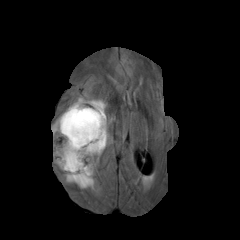
FLAIR MR.
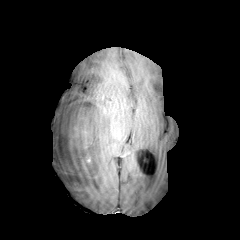
T1-weighted magnetic resonance of the same slice.
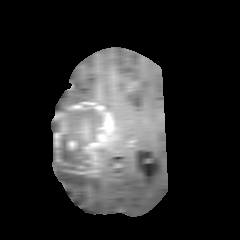
Post-contrast T1-weighted MR.
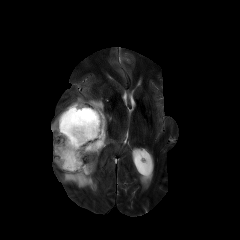
Same slice, T2-weighted MR.
Brain
{
  "edema": [
    "bbox(53, 138, 96, 189)",
    "bbox(51, 86, 106, 136)"
  ],
  "non-enhancing_tumor_core": [
    "bbox(55, 109, 95, 172)"
  ],
  "enhancing_tumor": [
    "bbox(67, 102, 112, 175)",
    "bbox(55, 113, 69, 147)",
    "bbox(67, 140, 78, 149)"
  ]
}